Slice index 49. Field of view 240x240 mm. 240x240.
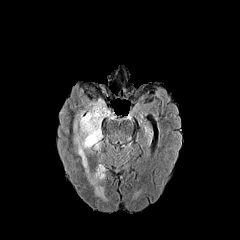
FLAIR MR.
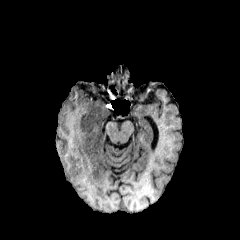
T1-weighted magnetic resonance.
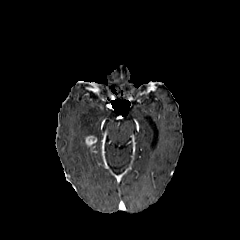
Same slice, post-contrast T1-weighted magnetic resonance.
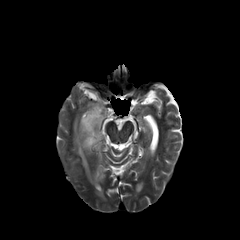
T2-weighted magnetic resonance.
Edema: bounding box <bbox>73, 99, 110, 173</bbox>, <bbox>96, 188, 104, 198</bbox>, <bbox>88, 166, 105, 184</bbox>.
Enhancing tumor: bounding box <bbox>85, 136, 96, 147</bbox>.